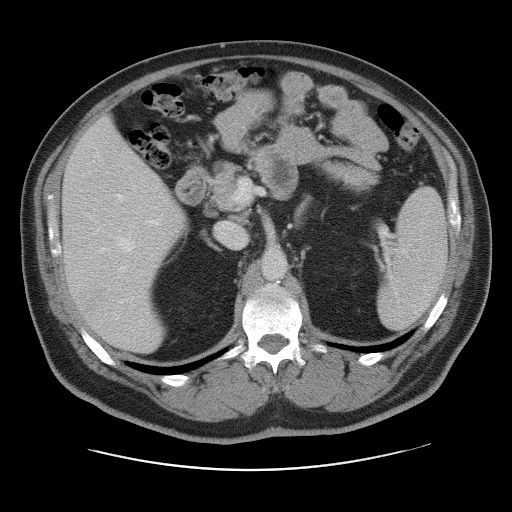 Liver | 512x512 px | CT
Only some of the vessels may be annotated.
Liver tumor at 76, 285, 110, 310.
Hepatic vessel at 119, 266, 126, 270; 115, 194, 125, 201; 142, 215, 161, 225; 233, 180, 250, 201; 257, 189, 262, 193; 131, 184, 135, 188; 222, 224, 232, 229; 117, 237, 133, 251.